Field of view 344 mm wide, 0.80 mm slice spacing | Liver | Image size 512x512 | Computed tomography | Slice index 519 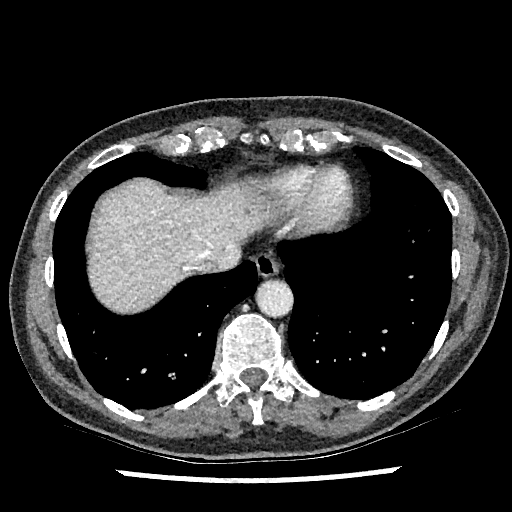
The liver is bounded by <bbox>88, 180, 271, 313</bbox>.